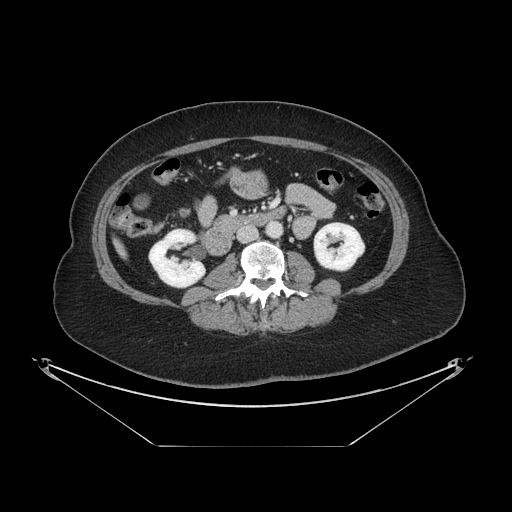 CT image; Image size 512x512; Abdomen

* pancreas: bbox=[215, 216, 227, 225]